Pelvis. Image width 472 mm. CT slice.

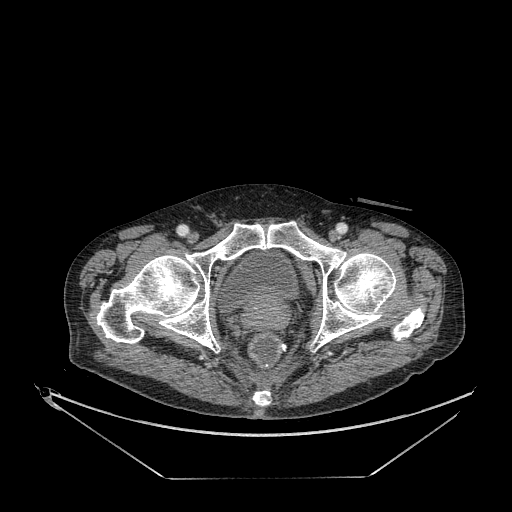
Annotated regions:
• urinary bladder: rect(218, 249, 298, 313)